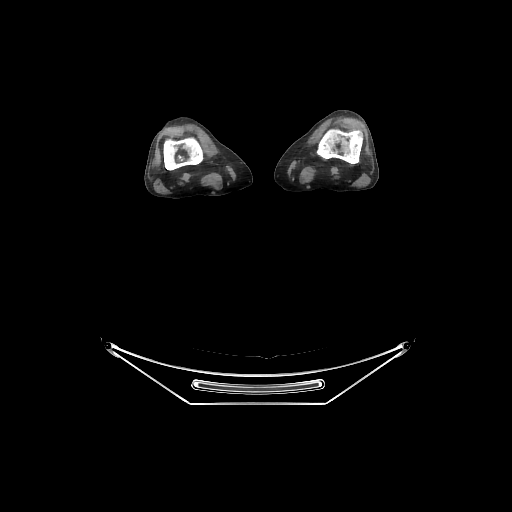 CT slice
2 bone regions appear at l=163, t=138, r=202, b=170; l=317, t=129, r=362, b=163.